240x240 px; Head
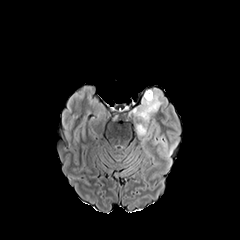
FLAIR magnetic resonance.
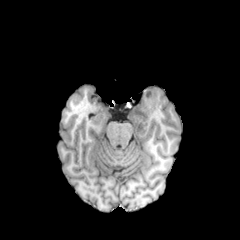
T1-weighted MRI.
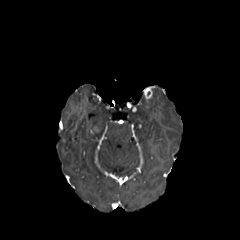
Post-contrast T1-weighted MR image of the same slice.
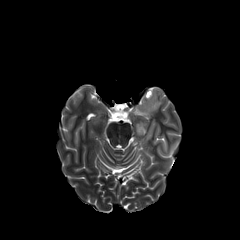
T2-weighted magnetic resonance.
The enhancing tumor is bounded by 143,88,152,99. The edema lies within 129,90,164,150.